Computed tomography; Abdomen 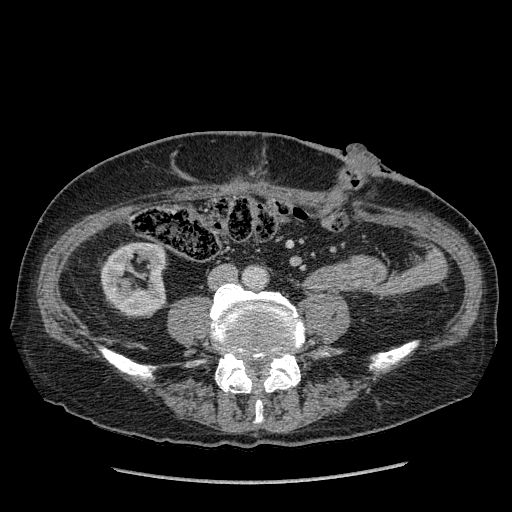 kidney: (101, 243, 165, 315)